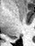 MR image.
posterior_hippocampus:
  - (left=10, top=37, right=18, bottom=39)